Slice index 531; CT slice 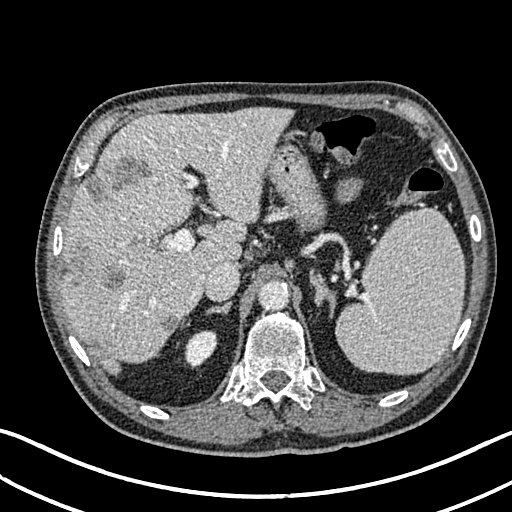
liver lesion: (left=90, top=341, right=102, bottom=351), (left=103, top=267, right=126, bottom=288), (left=86, top=157, right=151, bottom=201), (left=64, top=242, right=90, bottom=273), (left=160, top=315, right=175, bottom=331) | kidney: (left=186, top=332, right=215, bottom=365) | liver: (left=63, top=107, right=293, bottom=371)